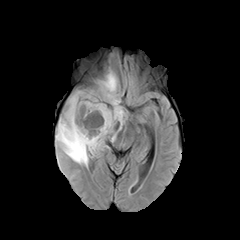
FLAIR MR.
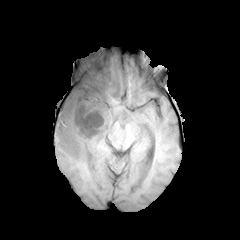
T1-weighted MR image of the same slice.
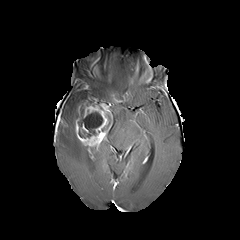
Same slice, post-contrast T1-weighted magnetic resonance.
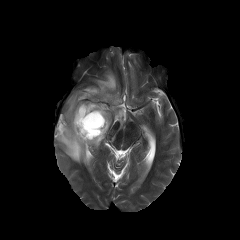
T2-weighted magnetic resonance.
240x240 px. Brain.
The enhancing tumor lies within (x1=74, y1=98, x2=111, y2=145). 3 non-enhancing tumor core regions are located at (x1=78, y1=94, x2=102, y2=136), (x1=95, y1=97, x2=111, y2=107), (x1=58, y1=118, x2=65, y2=133). 2 edema regions are located at (x1=55, y1=72, x2=118, y2=167), (x1=107, y1=102, x2=127, y2=133).